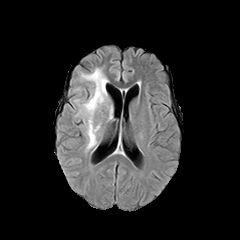
FLAIR MR image.
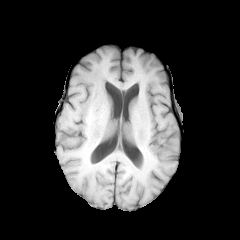
T1-weighted MR image.
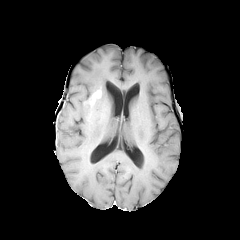
Post-contrast T1-weighted MRI.
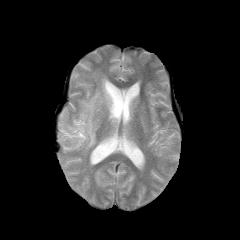
T2-weighted magnetic resonance.
<segmentation>
  <edema>(x1=75, y1=68, x2=112, y2=151)</edema>
  <enhancing_tumor>(x1=84, y1=88, x2=101, y2=105)</enhancing_tumor>
</segmentation>